FLAIR MR image.
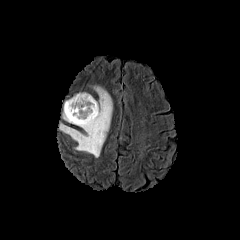
T1-weighted MR image.
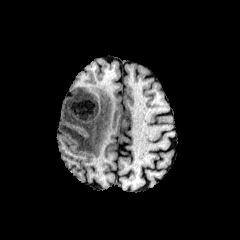
Post-contrast T1-weighted MR.
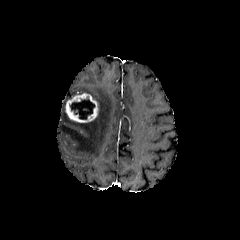
T2-weighted magnetic resonance.
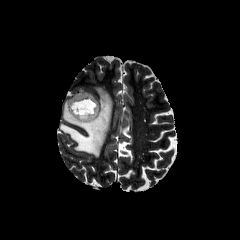
Brain.
Enhancing tumor — <box>64,92,98,123</box>.
Non-enhancing tumor core — <box>70,96,95,119</box>.
Edema — <box>59,85,112,157</box>.